Slice 438/677 | Image width 367 mm | CT | 512x512 px | Liver 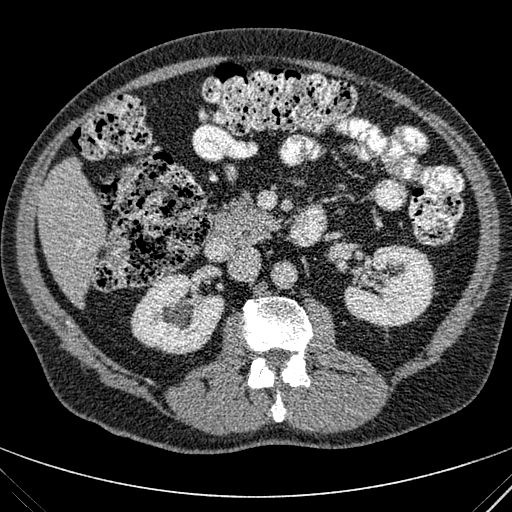 kidney:
  - (left=131, top=272, right=223, bottom=353)
  - (left=344, top=245, right=432, bottom=327)
liver:
  - (left=38, top=159, right=104, bottom=307)